Image width 240 mm; Brain; Image size 240x240
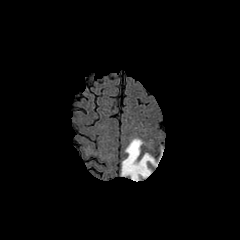
FLAIR MR image.
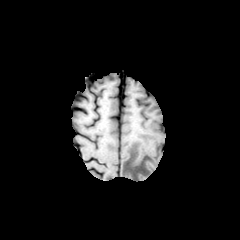
T1-weighted MR image of the same slice.
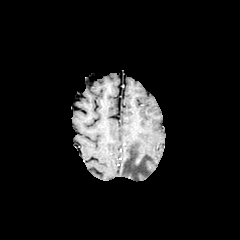
Post-contrast T1-weighted magnetic resonance.
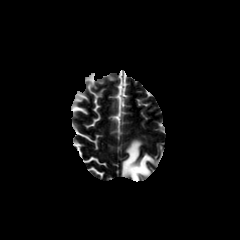
T2-weighted MR of the same slice.
{
  "edema": [
    "121,138,157,181"
  ]
}